FLAIR MR image.
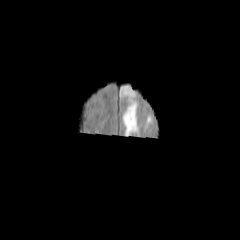
T1-weighted MR image.
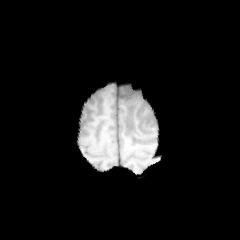
Post-contrast T1-weighted MR image.
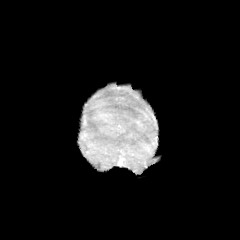
T2-weighted MR.
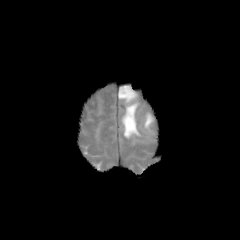
3 edema regions are bounded by <bbox>118, 84, 137, 102</bbox>, <bbox>121, 102, 141, 138</bbox>, <bbox>144, 114, 154, 127</bbox>.